CT slice, Abdomen 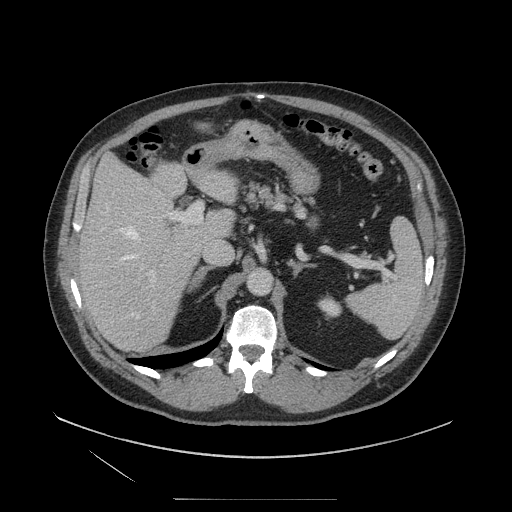 The pancreas lies within left=239, top=180, right=310, bottom=220.